CT slice

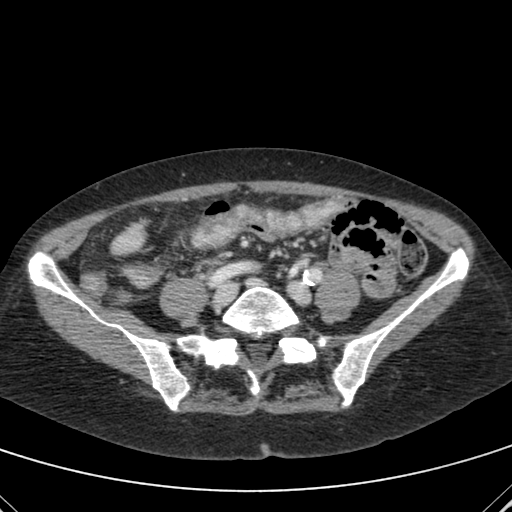
liver: l=116, t=225, r=141, b=250